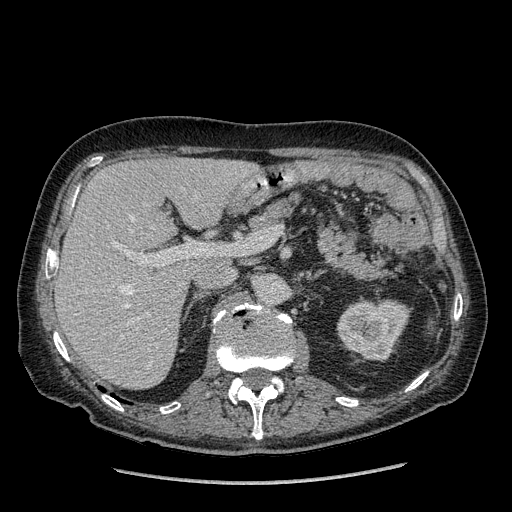 512x512 | CT slice | Abdomen

Liver: 55, 157, 257, 389.
Kidney: 337, 300, 409, 360.